CT image | 512x512 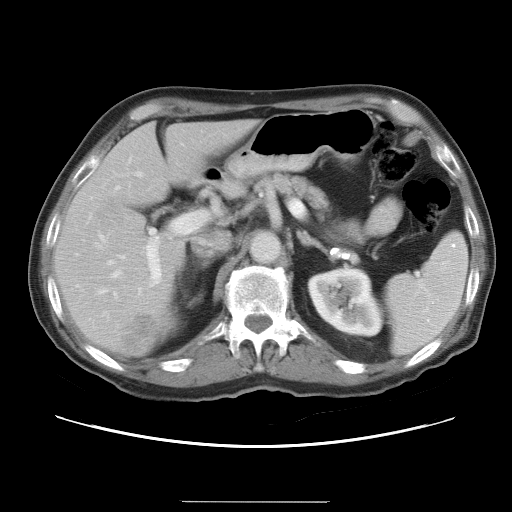 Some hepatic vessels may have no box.
Liver tumor: {"x1": 124, "y1": 317, "x2": 154, "y2": 344}, {"x1": 105, "y1": 200, "x2": 117, "y2": 212}.
Hepatic vessel: {"x1": 97, "y1": 289, "x2": 105, "y2": 293}, {"x1": 113, "y1": 292, "x2": 116, "y2": 297}, {"x1": 137, "y1": 288, "x2": 140, "y2": 293}, {"x1": 145, "y1": 246, "x2": 147, "y2": 257}, {"x1": 149, "y1": 266, "x2": 160, "y2": 286}.